CT slice. Slice index 50. Field of view 480x480 mm. 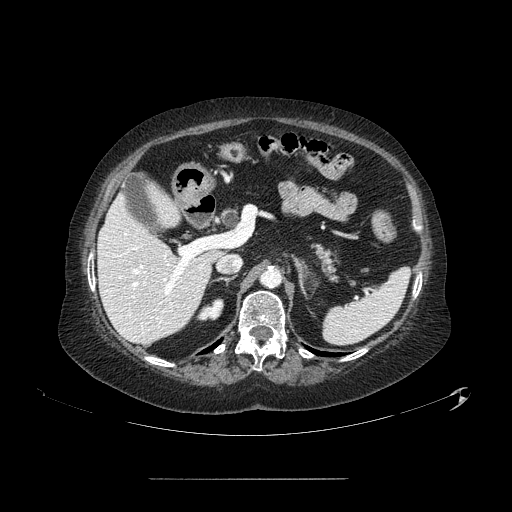 pancreas: rect(222, 211, 239, 228); rect(308, 240, 339, 282)